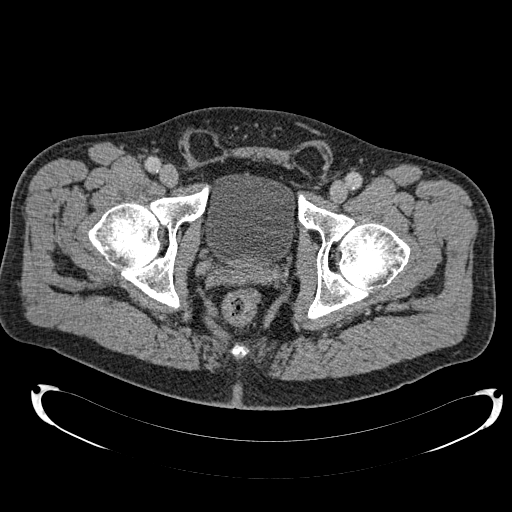
CT slice

Annotated regions:
* urinary bladder: box=[205, 173, 294, 269]